Slice 5 of 605; CT 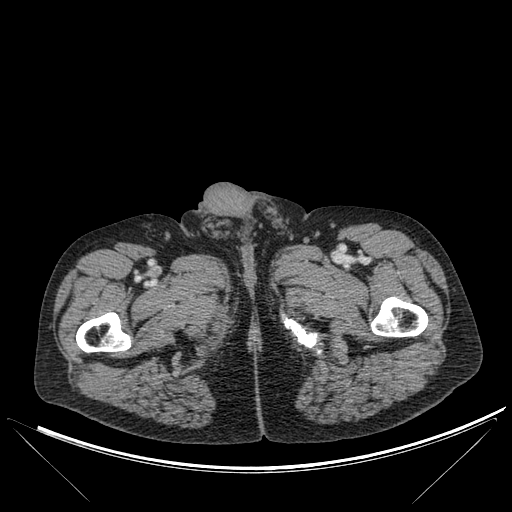
3 bone regions are located at 371:297:428:336, 76:312:130:352, 283:315:320:352.